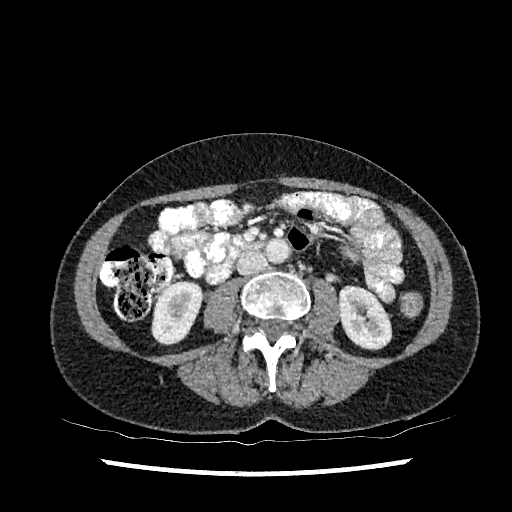

512x512, CT scan slice
kidney: (left=340, top=287, right=390, bottom=348), (left=153, top=282, right=201, bottom=343)